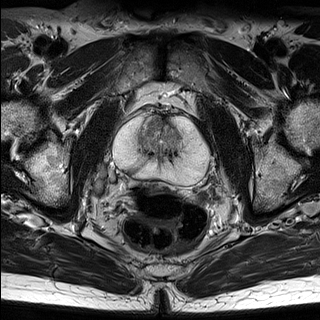
T2-weighted MR image.
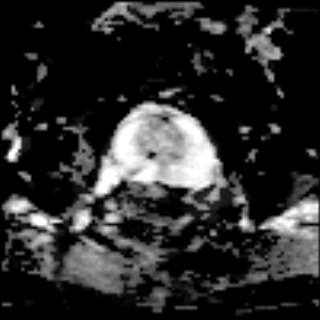
ADC magnetic resonance.
{"prostate_transition_zone": ["x1=139, y1=117, x2=182, y2=160"], "prostate_peripheral_zone": ["x1=114, y1=117, x2=208, y2=184"]}